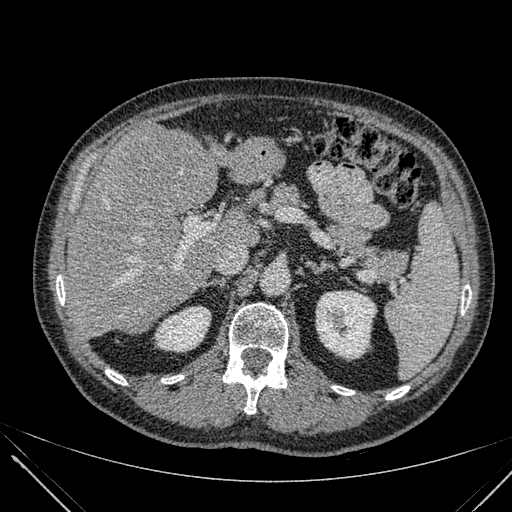

CT slice
Annotated regions:
* kidney: (316, 291, 375, 357), (156, 307, 210, 351)
* liver: (66, 125, 259, 336), (218, 138, 276, 184)